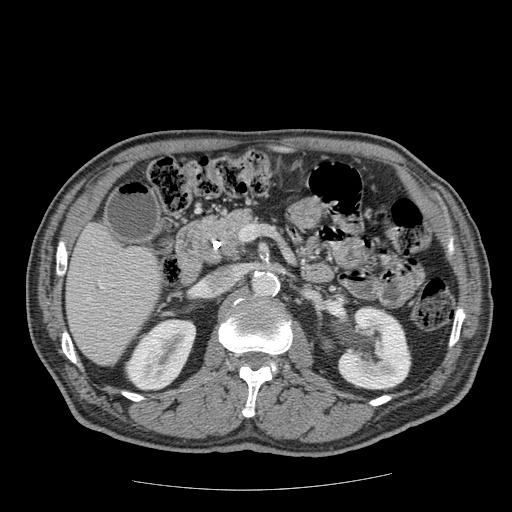 Computed tomography.
{
  "pancreas": [
    "(left=200, top=206, right=264, bottom=267)"
  ],
  "pancreatic_tumor": [
    "(left=190, top=216, right=240, bottom=263)"
  ]
}